Brain.
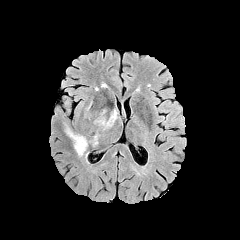
FLAIR MR image.
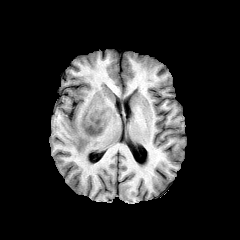
Same slice, T1-weighted MR image.
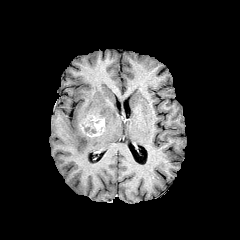
Post-contrast T1-weighted MRI.
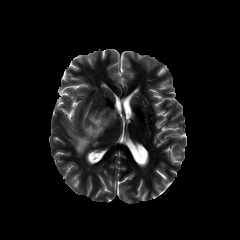
T2-weighted magnetic resonance.
Edema: (left=100, top=108, right=119, bottom=129), (left=65, top=124, right=99, bottom=157).
Enhancing tumor: (left=83, top=114, right=105, bottom=137).